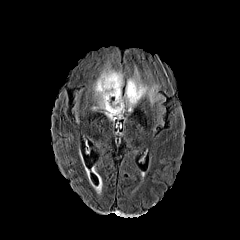
FLAIR magnetic resonance.
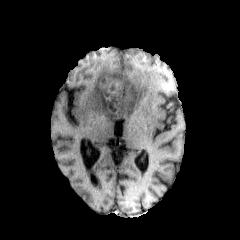
T1-weighted MR image.
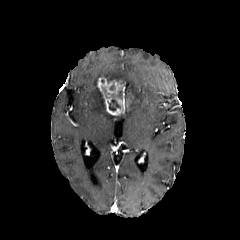
Post-contrast T1-weighted MRI of the same slice.
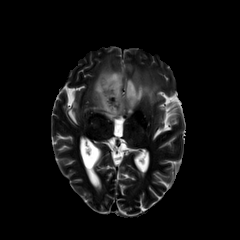
T2-weighted MR image of the same slice.
240x240
<segmentation>
  <edema>{"x1": 125, "y1": 67, "x2": 165, "y2": 113}, {"x1": 88, "y1": 61, "x2": 125, "y2": 121}, {"x1": 156, "y1": 108, "x2": 164, "y2": 125}</edema>
  <non-enhancing_tumor_core>{"x1": 109, "y1": 97, "x2": 120, "y2": 111}</non-enhancing_tumor_core>
  <enhancing_tumor>{"x1": 97, "y1": 77, "x2": 124, "y2": 115}</enhancing_tumor>
</segmentation>